Slice 8 of 34. 32x48. MRI slice.
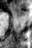
anterior_hippocampus:
  - <box>13,6,24,17</box>